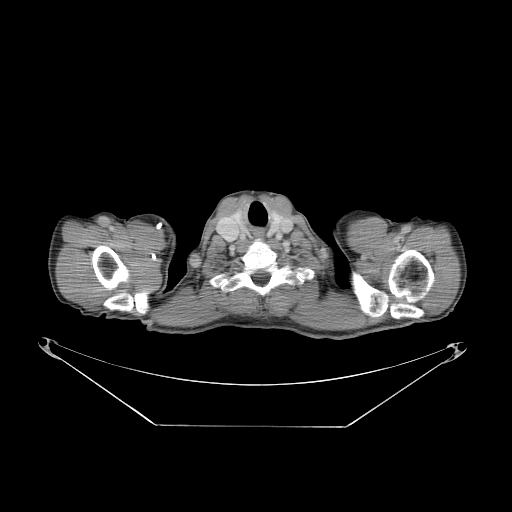
512x512; Computed tomography
bone: (297,268,313,281), (210,239,291,294), (388,250,433,318), (353,273,387,315), (92,246,128,289), (104,290,147,313)